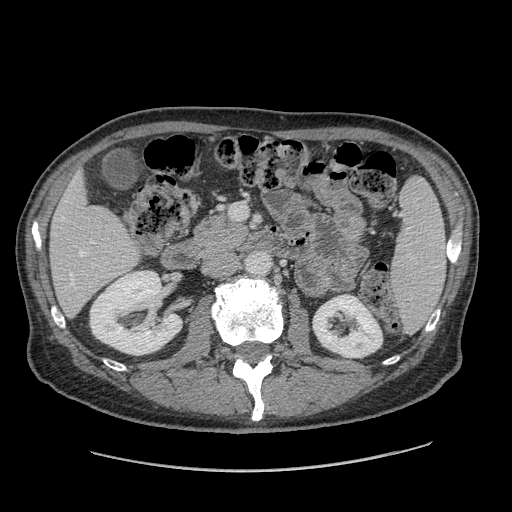
CT scan slice; Image size 512x512

Segmented structures:
- pancreas: [198, 215, 247, 246]